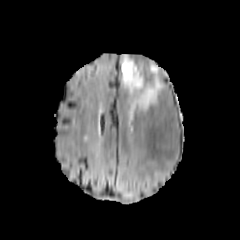
FLAIR magnetic resonance.
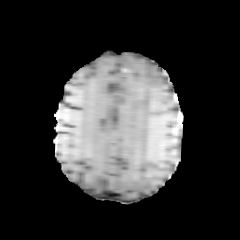
T1-weighted MR image of the same slice.
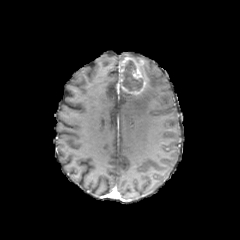
Post-contrast T1-weighted MRI.
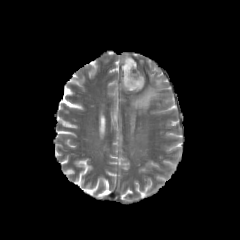
T2-weighted MRI.
Edema: bounding box 129, 62, 162, 113.
Non-enhancing tumor core: bounding box 120, 60, 143, 91.
Enhancing tumor: bounding box 120, 55, 147, 94.